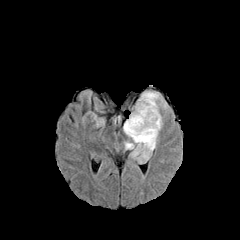
FLAIR MR.
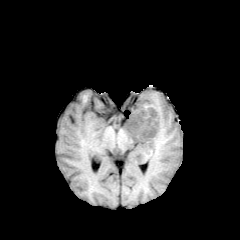
Same slice, T1-weighted MR image.
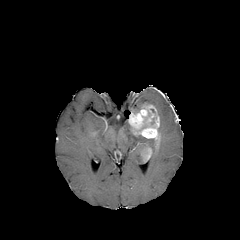
Post-contrast T1-weighted MR.
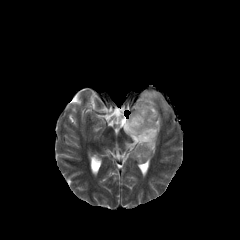
T2-weighted MRI of the same slice.
Head. 240x240 px.
Enhancing tumor at {"x1": 128, "y1": 105, "x2": 159, "y2": 138}, {"x1": 142, "y1": 147, "x2": 151, "y2": 162}.
Non-enhancing tumor core at {"x1": 135, "y1": 144, "x2": 149, "y2": 159}, {"x1": 133, "y1": 103, "x2": 151, "y2": 113}.
Edema at {"x1": 123, "y1": 120, "x2": 159, "y2": 163}, {"x1": 133, "y1": 90, "x2": 171, "y2": 133}.